CT slice, Slice index 41

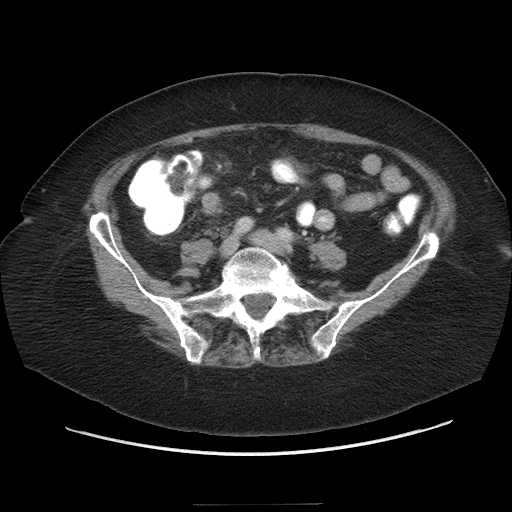 colon_tumor:
  - <box>164,159,190,196</box>